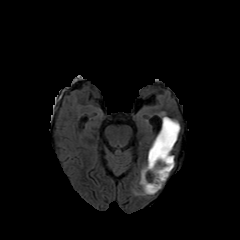
FLAIR MR.
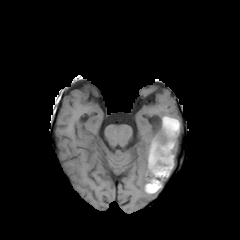
Same slice, T1-weighted MR image.
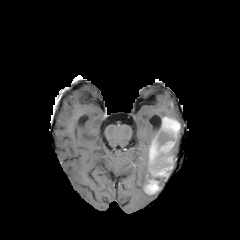
Post-contrast T1-weighted magnetic resonance.
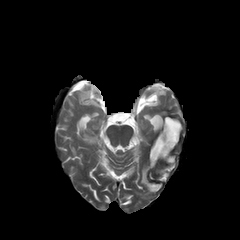
T2-weighted MRI of the same slice.
<segmentation>
  <non-enhancing_tumor_core>(148,126,177,189), (144,182,154,193)</non-enhancing_tumor_core>
  <enhancing_tumor>(147,180,158,192), (150,144,155,161), (162,117,179,135)</enhancing_tumor>
  <edema>(139,152,152,194)</edema>
</segmentation>